Slice 93/155
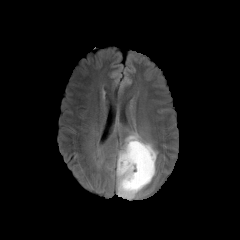
FLAIR magnetic resonance.
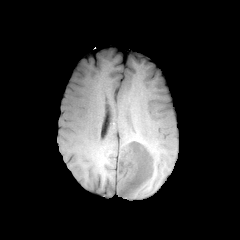
T1-weighted magnetic resonance.
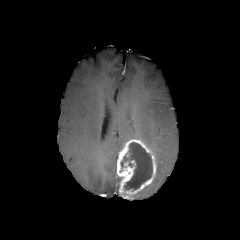
Post-contrast T1-weighted MRI.
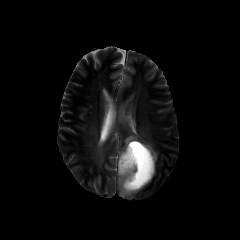
T2-weighted MRI of the same slice.
Non-enhancing tumor core — (left=121, top=142, right=152, bottom=189).
Enhancing tumor — (left=116, top=139, right=155, bottom=198).
Edema — (left=112, top=126, right=158, bottom=175), (left=114, top=172, right=119, bottom=190).